240x240 px; Image width 240 mm
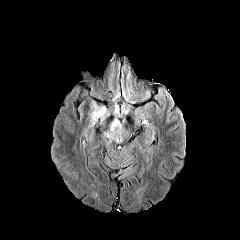
FLAIR MR image.
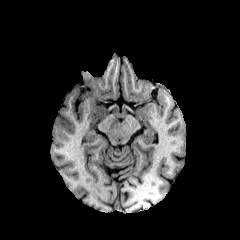
Same slice, T1-weighted MR.
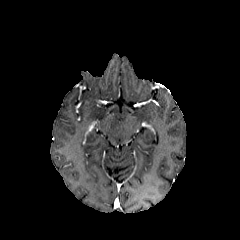
Post-contrast T1-weighted MR.
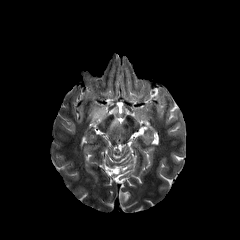
T2-weighted magnetic resonance.
<segmentation>
  <edema>91,102,105,118</edema>
</segmentation>